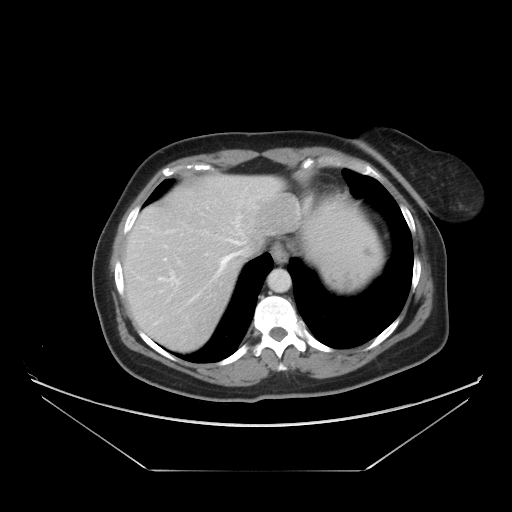

Abdomen | 512x512 px | CT image
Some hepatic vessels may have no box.
hepatic_vessel:
  - [x1=215, y1=268, x2=222, y2=276]
  - [x1=201, y1=197, x2=209, y2=210]
  - [x1=226, y1=239, x2=239, y2=243]
  - [x1=168, y1=272, x2=177, y2=279]
  - [x1=231, y1=216, x2=243, y2=234]
  - [x1=221, y1=257, x2=229, y2=263]